Field of view 411 mm wide, 0.80 mm slice spacing | Slice 46/574 | CT slice 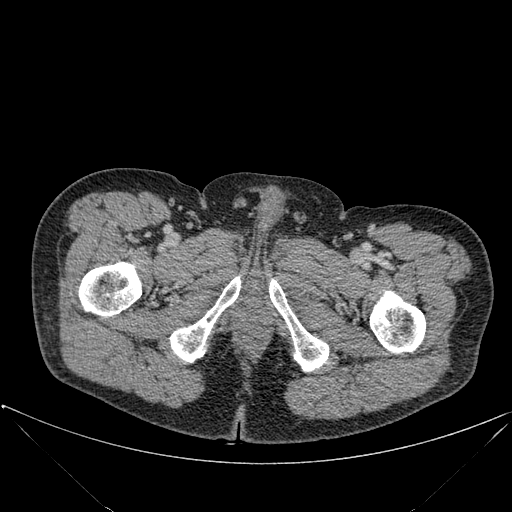
Bone at 370:291:425:353, 79:262:141:316, 269:279:328:371, 170:276:240:362.